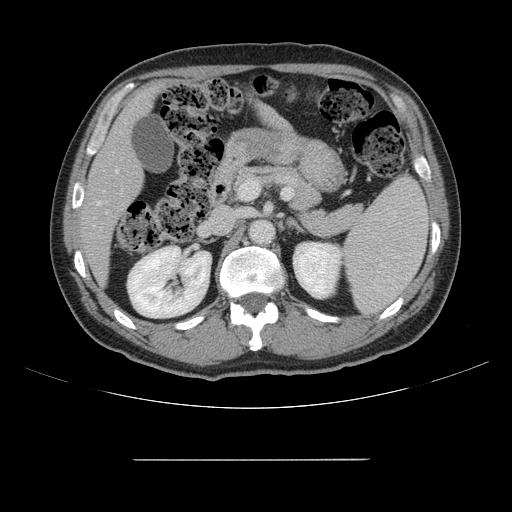
512x512 px. Liver. CT slice. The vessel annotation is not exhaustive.
3 hepatic vessel regions are located at x1=120 y1=190 x2=122 y2=193, x1=98 y1=202 x2=99 y2=204, x1=116 y1=169 x2=117 y2=172.